240x240. Slice index 112.
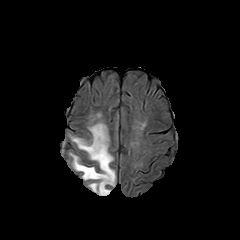
FLAIR magnetic resonance.
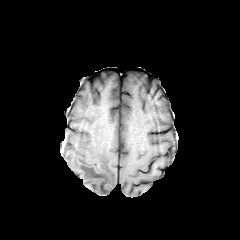
T1-weighted MR of the same slice.
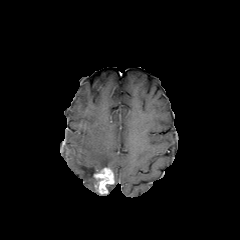
Same slice, post-contrast T1-weighted MRI.
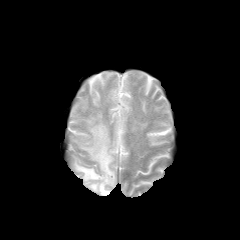
T2-weighted MR image of the same slice.
Edema: (x1=70, y1=122, x2=113, y2=191), (x1=96, y1=169, x2=116, y2=195).
Enhancing tumor: (x1=93, y1=167, x2=114, y2=193).
Non-enhancing tumor core: (x1=92, y1=170, x2=99, y2=189).